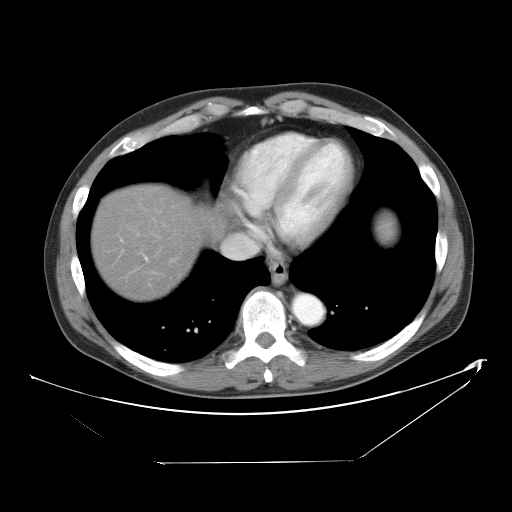

Abdomen; CT image
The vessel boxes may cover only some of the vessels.
The hepatic vessel is located at <bbox>143, 254, 146, 259</bbox>.